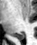 Medial temporal lobe; MRI
Posterior hippocampus: bounding box [14, 34, 24, 39].